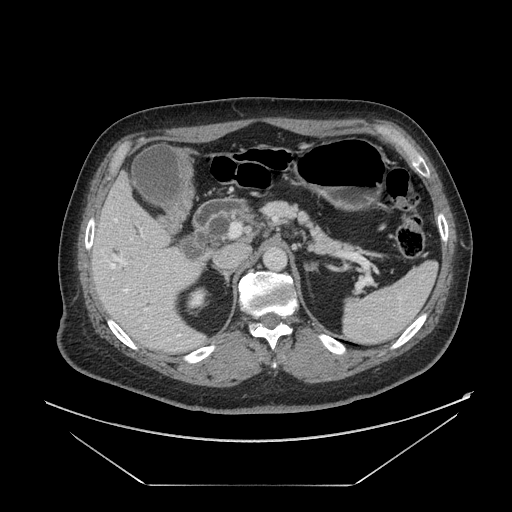

CT
Annotated regions:
• pancreas: rect(260, 201, 363, 253)